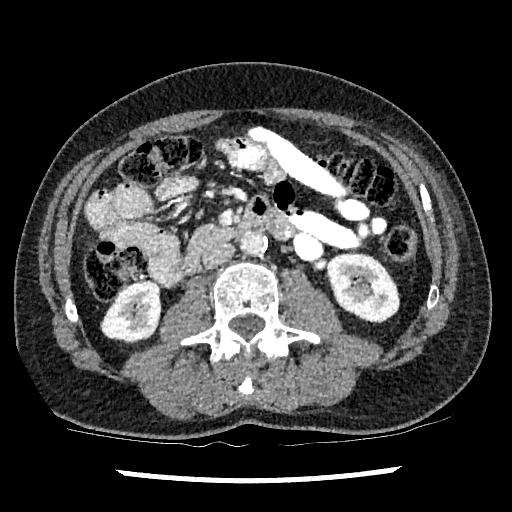
CT scan slice, Abdomen
2 kidney regions are located at <box>102,282,159,340</box>, <box>328,255,398,320</box>.